FLAIR magnetic resonance.
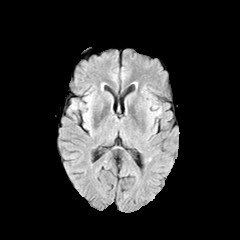
T1-weighted MRI.
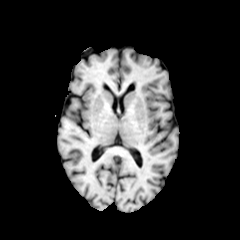
Post-contrast T1-weighted MR.
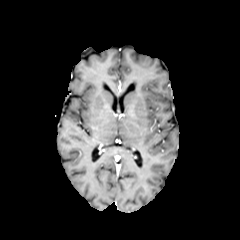
T2-weighted magnetic resonance.
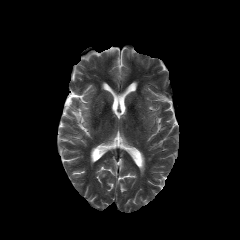
240x240 px
<segmentation>
  <edema>x1=148, y1=106, x2=161, y2=119</edema>
</segmentation>